Computed tomography, Slice index 468

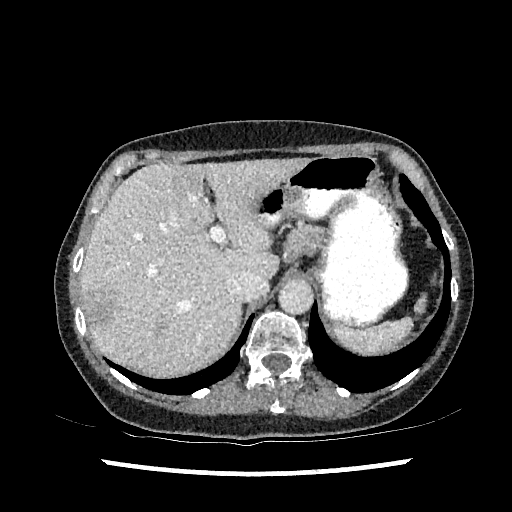 Liver = box=[80, 158, 305, 375].
Liver lesion = box=[84, 288, 116, 327]; box=[173, 172, 199, 192]; box=[156, 322, 166, 332].